Image size 240x240 | Image width 240 mm
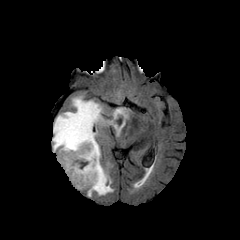
FLAIR MR image.
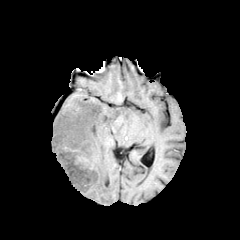
Same slice, T1-weighted MR.
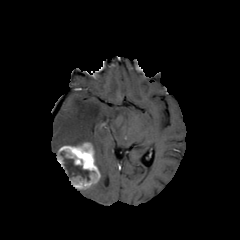
Same slice, post-contrast T1-weighted MRI.
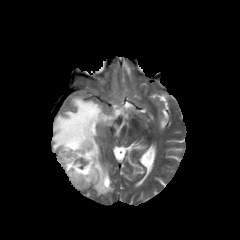
T2-weighted magnetic resonance.
The non-enhancing tumor core is at bbox=[64, 158, 89, 180]. The edema appears at bbox=[52, 96, 128, 196]. The enhancing tumor is located at bbox=[57, 142, 101, 190].